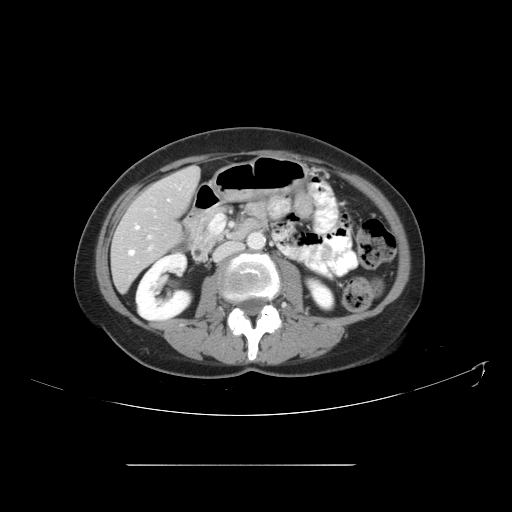

Liver; CT
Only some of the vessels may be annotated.
Hepatic vessel = {"x1": 167, "y1": 199, "x2": 169, "y2": 201}, {"x1": 148, "y1": 246, "x2": 152, "y2": 249}, {"x1": 135, "y1": 225, "x2": 139, "y2": 229}, {"x1": 148, "y1": 235, "x2": 151, "y2": 238}, {"x1": 153, "y1": 210, "x2": 155, "y2": 211}, {"x1": 178, "y1": 187, "x2": 180, "y2": 189}, {"x1": 128, "y1": 250, "x2": 134, "y2": 255}.